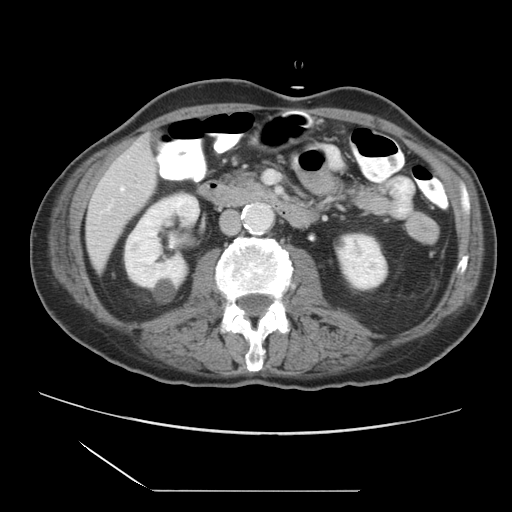 CT scan slice | Abdomen
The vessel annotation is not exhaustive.
hepatic_vessel:
  - region(120, 187, 124, 190)
  - region(108, 206, 110, 209)
  - region(112, 199, 113, 201)